MR image | Medial temporal lobe
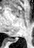 - posterior hippocampus: box=[12, 40, 16, 41]